Brain, 240x240 px
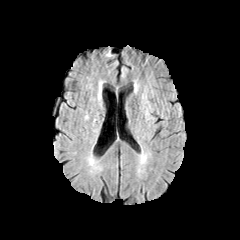
FLAIR MR image.
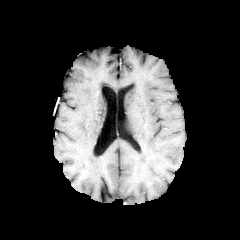
T1-weighted MR image.
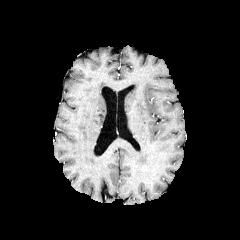
Post-contrast T1-weighted MR of the same slice.
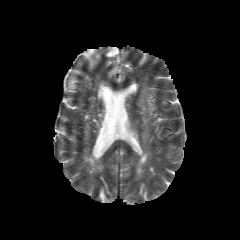
T2-weighted MR of the same slice.
Edema: bounding box {"x1": 142, "y1": 87, "x2": 151, "y2": 120}.